Abdomen | Computed tomography | Image size 512x512
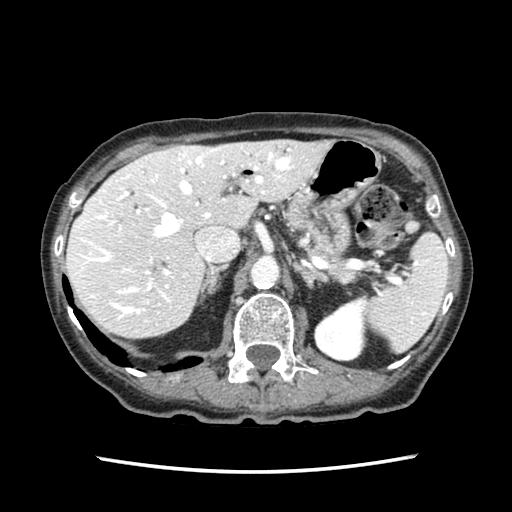
Segmented structures:
- pancreas: (314,250,352,278)